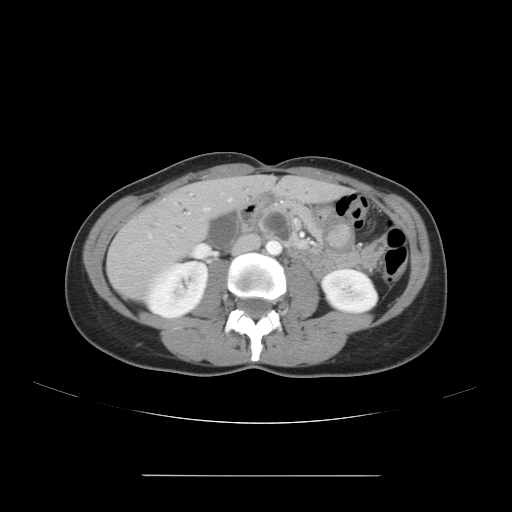 CT image.

pancreas:
  - (258, 202, 324, 245)
pancreatic_tumor:
  - (265, 211, 290, 241)